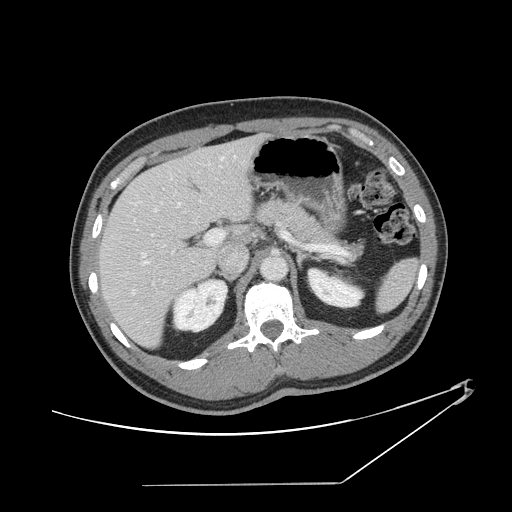

CT
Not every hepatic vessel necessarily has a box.
* hepatic vessel: <bbox>154, 208, 157, 210</bbox>, <bbox>172, 250, 175, 253</bbox>, <bbox>171, 176, 171, 179</bbox>, <bbox>177, 203, 179, 207</bbox>, <bbox>133, 218, 134, 222</bbox>, <bbox>132, 290, 135, 293</bbox>, <bbox>174, 192, 176, 194</bbox>, <bbox>141, 253, 148, 263</bbox>, <bbox>220, 157, 223, 160</bbox>, <bbox>204, 163, 209, 165</bbox>